CT scan slice | Abdomen 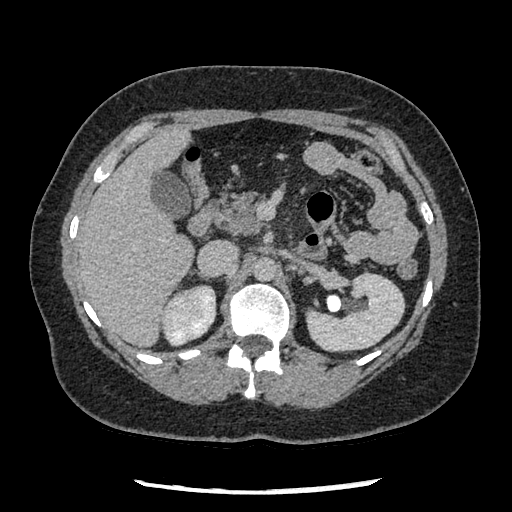
pancreas:
  - (left=216, top=192, right=259, bottom=234)